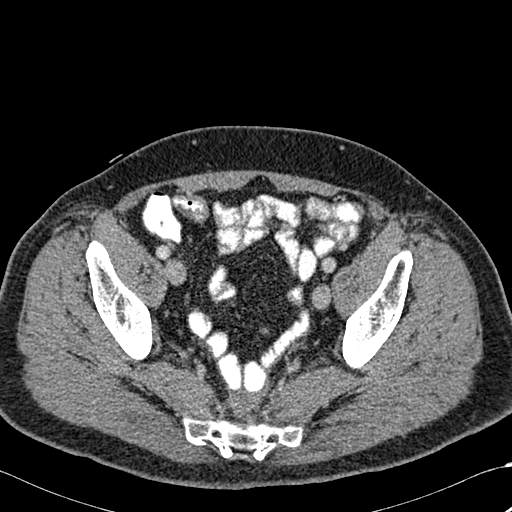 512x512, CT
<segmentation>
  <bone><bbox>184, 417, 301, 459</bbox>, <bbox>342, 250, 412, 367</bbox>, <bbox>86, 241, 151, 359</bbox></bone>
</segmentation>